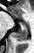
Medial temporal lobe; MRI slice

{"posterior_hippocampus": ["[x1=16, y1=24, x2=27, y2=40]"], "anterior_hippocampus": ["[x1=18, y1=21, x2=23, y2=23]"]}